CT image. Slice index 37. Image size 512x512. Liver.
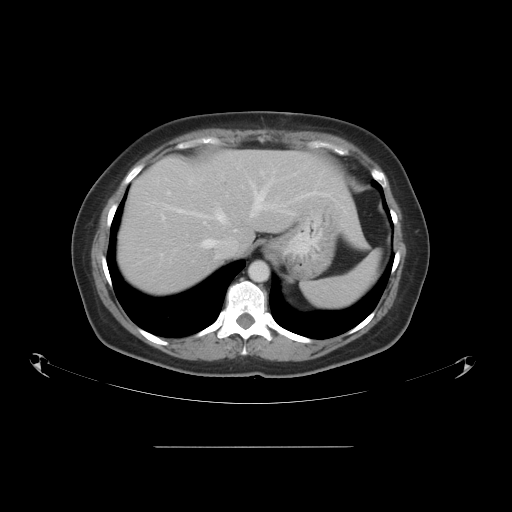 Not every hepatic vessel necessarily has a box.
13 hepatic vessel regions appear at 233:229:236:231, 190:179:192:183, 260:170:264:176, 162:215:165:220, 250:180:293:216, 202:239:235:254, 160:253:162:254, 167:191:170:194, 268:178:276:185, 165:205:208:224, 214:209:229:225, 291:177:332:201, 274:168:275:171.